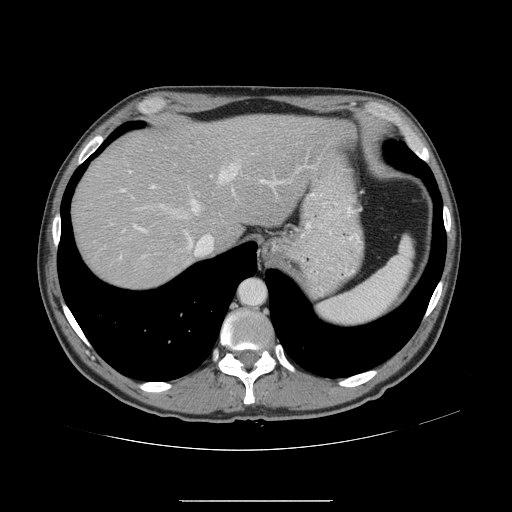
CT, 512x512, Abdomen
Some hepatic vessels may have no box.
9 hepatic vessel regions appear at 219,164,238,181; 191,200,198,210; 133,224,144,231; 151,185,154,188; 269,180,278,185; 187,235,212,248; 259,179,266,183; 121,189,125,191; 184,232,186,233.